FLAIR magnetic resonance.
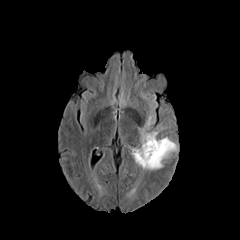
T1-weighted MRI.
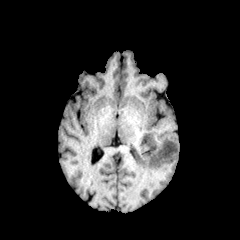
Post-contrast T1-weighted MRI.
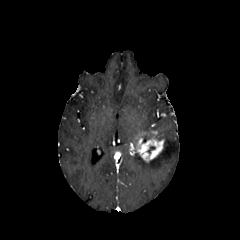
T2-weighted MRI.
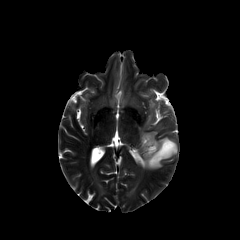
Brain. Image size 240x240.
The enhancing tumor is located at 133,131,164,162. The edema is at 134,136,176,168.